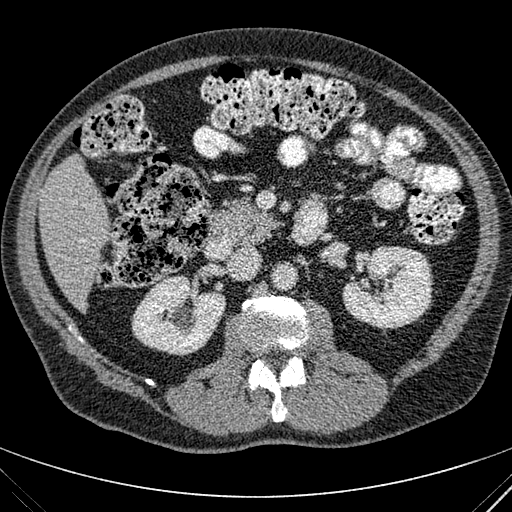

CT scan slice, 512x512 px

The liver is located at x1=39, y1=156, x2=109, y2=311. 2 kidney regions are bounded by x1=132, y1=276, x2=225, y2=354; x1=343, y1=246, x2=431, y2=327.